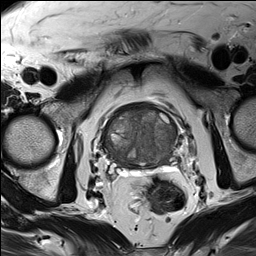
T2-weighted MR.
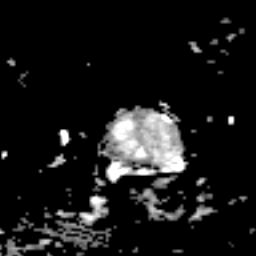
ADC MR image.
Pelvis
The prostate lies within [105, 109, 175, 166].